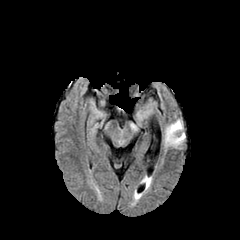
FLAIR MRI.
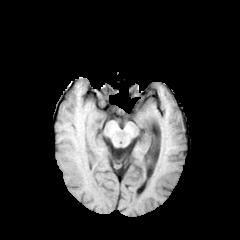
Same slice, T1-weighted MR.
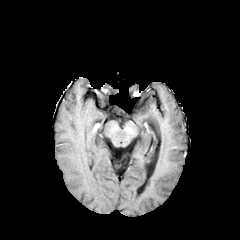
Post-contrast T1-weighted MR image.
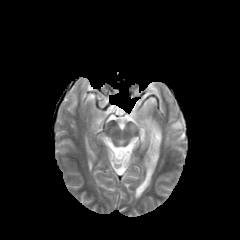
Same slice, T2-weighted MRI.
Edema — rect(164, 119, 184, 147).